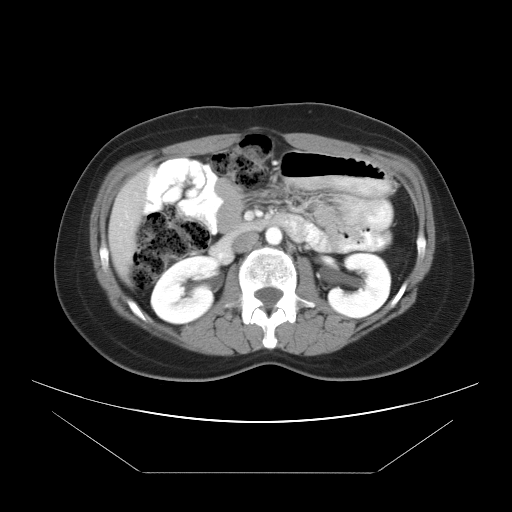

CT scan slice
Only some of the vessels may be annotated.
Annotated regions:
- hepatic vessel: rect(119, 205, 130, 227)